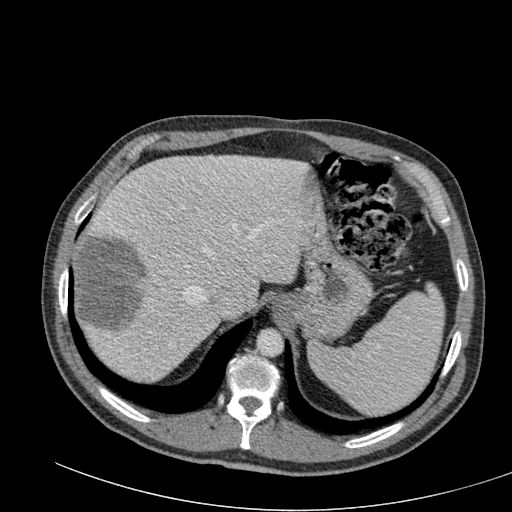
CT image.
Hepatic lesion: l=72, t=236, r=149, b=331.
Liver: l=83, t=155, r=325, b=381.